Image width 400 mm; Image size 320x320; MR image; Heart
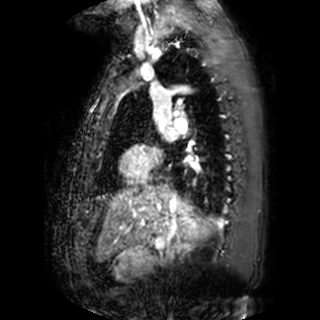
left atrium: box(165, 127, 176, 139); box(184, 154, 192, 162)